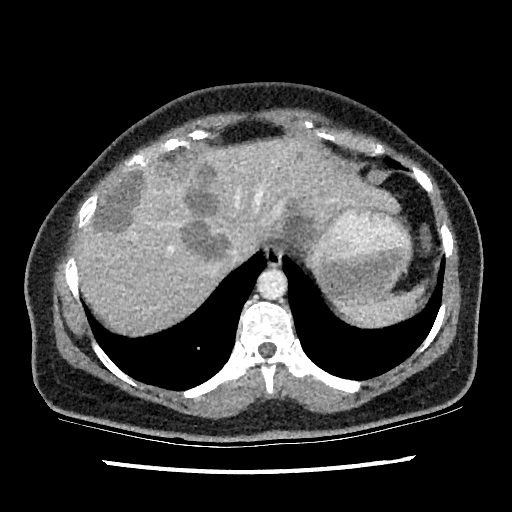 512x512. CT image.

Segmented structures:
- hepatic lesion: region(164, 161, 184, 176); region(274, 206, 315, 248); region(94, 171, 144, 230); region(182, 221, 229, 259); region(186, 166, 217, 215)
- liver: region(75, 135, 399, 330)